Slice 39 of 71; CT scan slice

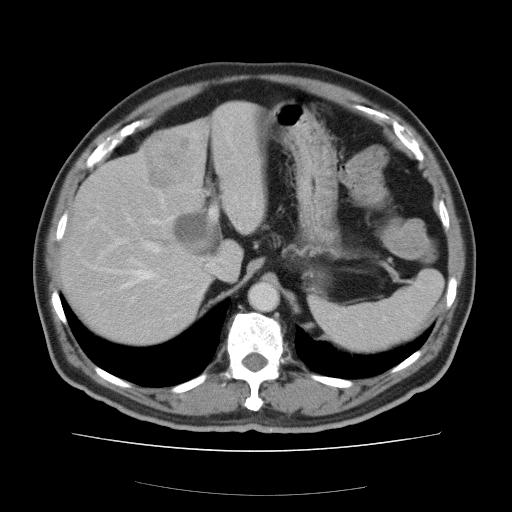
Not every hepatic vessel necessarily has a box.
Annotated regions:
* liver tumor: {"x1": 144, "y1": 135, "x2": 189, "y2": 186}
* hepatic vessel: {"x1": 130, "y1": 258, "x2": 137, "y2": 263}, {"x1": 143, "y1": 241, "x2": 160, "y2": 253}, {"x1": 150, "y1": 285, "x2": 151, "y2": 286}, {"x1": 168, "y1": 217, "x2": 172, "y2": 219}, {"x1": 100, "y1": 246, "x2": 111, "y2": 258}, {"x1": 113, "y1": 238, "x2": 125, "y2": 245}, {"x1": 121, "y1": 268, "x2": 153, "y2": 287}, {"x1": 102, "y1": 268, "x2": 121, "y2": 272}, {"x1": 158, "y1": 279, "x2": 164, "y2": 284}, {"x1": 210, "y1": 208, "x2": 215, "y2": 217}, {"x1": 151, "y1": 219, "x2": 157, "y2": 222}